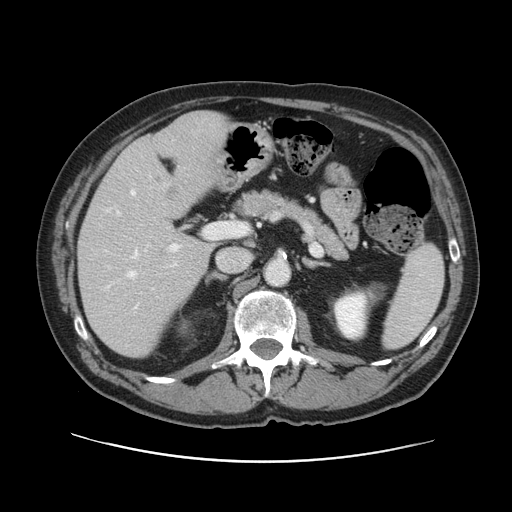 CT slice. Abdomen. 512x512 px. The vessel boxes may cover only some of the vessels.
Hepatic vessel — (169,244,177,251), (132,250,136,257), (117,210,119,214), (127,271,134,277), (114,206,116,209), (135,305,137,307), (131,190,134,194).